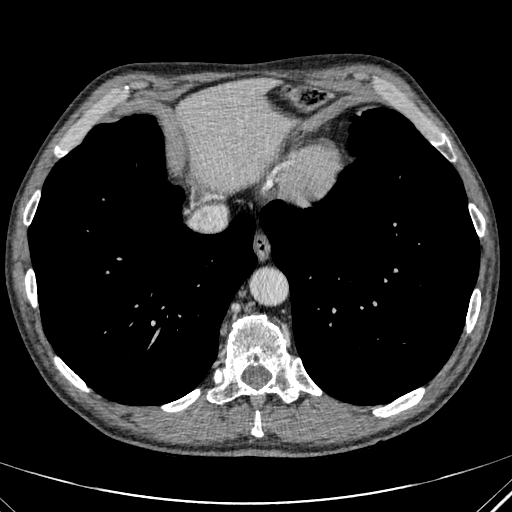

512x512; CT

{"liver": ["(176, 79, 292, 188)"]}